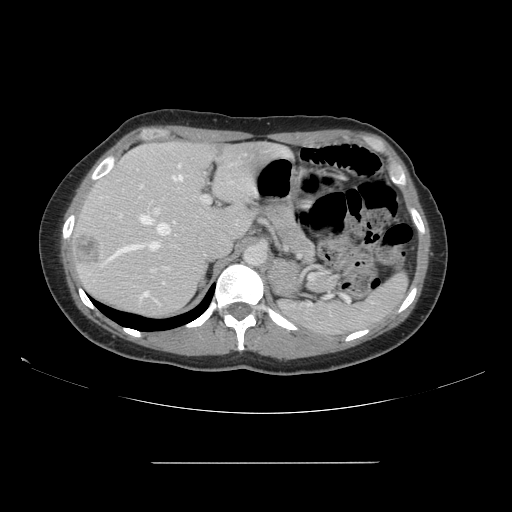
CT slice
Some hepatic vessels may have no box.
2 liver tumor regions appear at 75 236 101 265, 212 147 223 157. The largest 15 hepatic vessel regions (of 17) are located at 140 185 142 187, 151 269 155 270, 138 292 150 300, 178 164 180 167, 146 241 159 250, 119 214 121 217, 139 214 152 224, 100 265 102 267, 163 267 167 268, 107 244 140 261, 154 299 158 303, 156 223 169 236, 201 195 209 203, 173 175 182 180, 154 208 159 214.